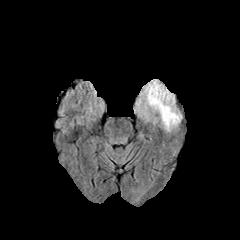
FLAIR MRI.
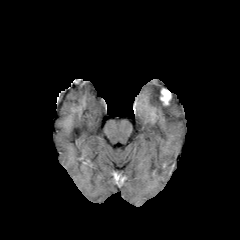
T1-weighted MR image of the same slice.
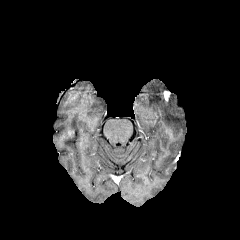
Same slice, post-contrast T1-weighted MR image.
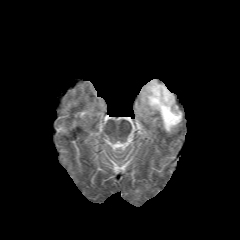
T2-weighted magnetic resonance.
Brain
Segmented structures:
* edema: (134, 79, 182, 131)
* enhancing tumor: (162, 91, 170, 100)